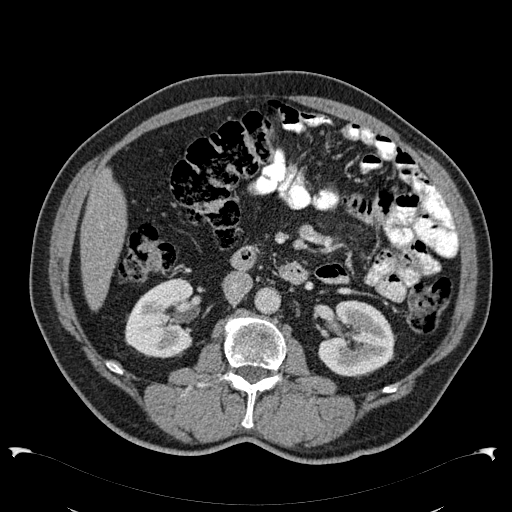

Image size 512x512 | CT scan slice

Annotated regions:
- liver: (x1=81, y1=169, x2=126, y2=309)
- kidney: (x1=318, y1=301, x2=394, y2=376), (x1=125, y1=278, x2=200, y2=357)